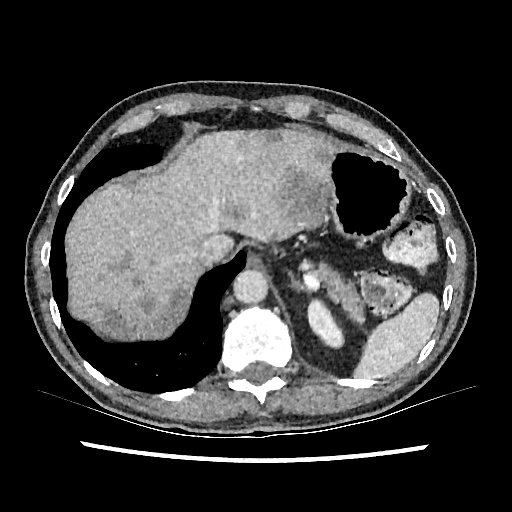
Abdomen. CT image.

<segmentation>
  <liver_lesion>box=[225, 205, 248, 221]; box=[93, 288, 189, 337]; box=[132, 276, 149, 291]; box=[234, 131, 281, 152]; box=[315, 149, 329, 162]; box=[111, 251, 131, 272]; box=[276, 168, 329, 226]</liver_lesion>
  <kidney>box=[308, 301, 341, 346]</kidney>
  <liver>box=[69, 130, 331, 328]</liver>
</segmentation>